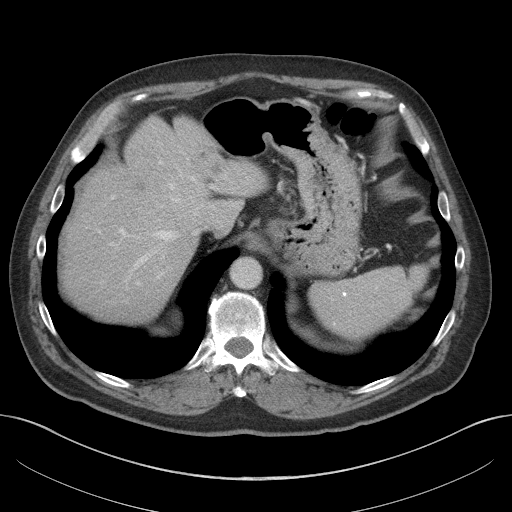

CT scan slice. 512x512.

3 focal liver lesion regions appear at 211,163,222,172; 204,146,215,154; 139,184,145,192. The liver is at 58,117,267,324.